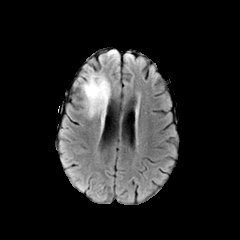
FLAIR MR image.
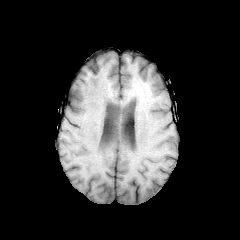
Same slice, T1-weighted MRI.
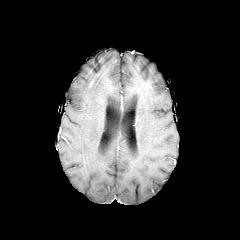
Same slice, post-contrast T1-weighted MR image.
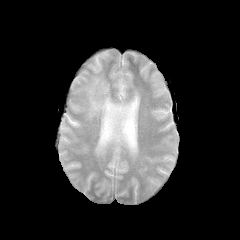
T2-weighted MR.
Brain | 240x240
Findings:
* edema: <bbox>79, 65, 111, 129</bbox>